Medial temporal lobe; MRI slice; Slice index 20
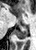 Segmented structures:
* posterior hippocampus: left=13, top=27, right=27, bottom=39